CT scan slice
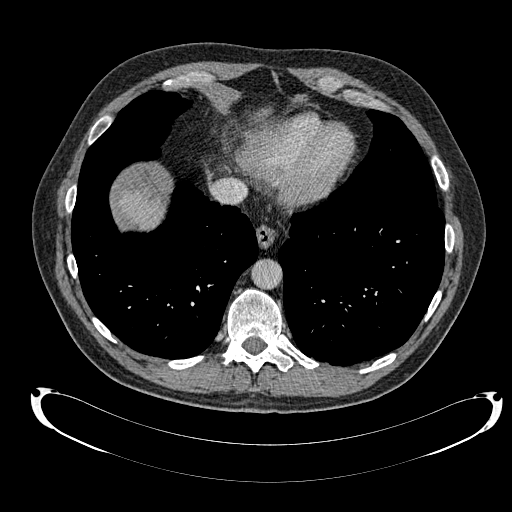
Segmented structures:
* liver: <box>120,190,163,228</box>